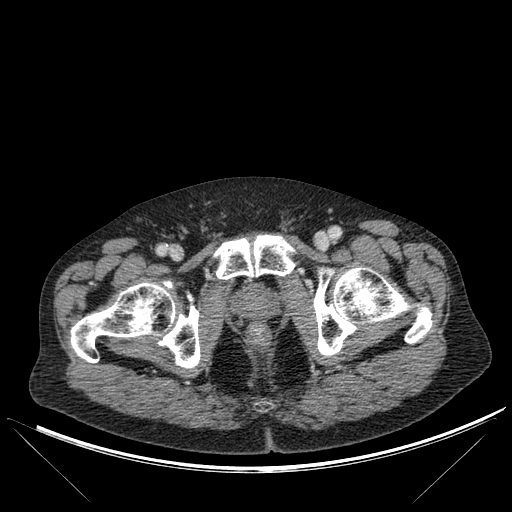
512x512, CT

4 bone regions are located at x1=214, y1=235, x2=295, y2=279; x1=70, y1=281, x2=200, y2=368; x1=314, y1=267, x2=411, y2=356; x1=405, y1=305, x2=432, y2=343.